Thorax; Image size 512x512; Field of view 351x351 mm; Slice 441 of 588; CT slice

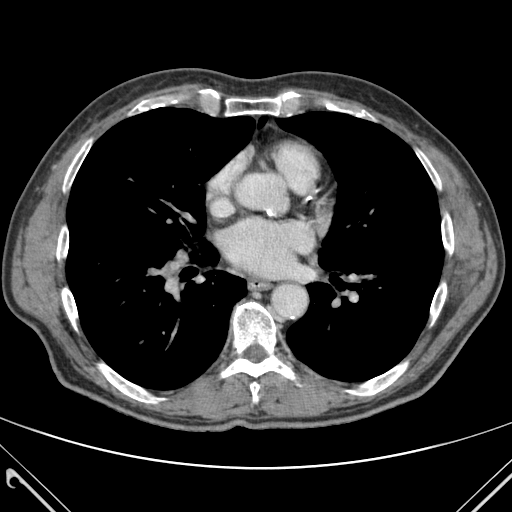 Segmented structures:
* lung: 66,107,265,389; 277,111,443,381
* bone: 250,382,259,401; 441,214,453,253; 325,103,373,118; 347,362,407,395; 221,302,294,379; 430,283,446,323; 224,92,303,115; 197,89,221,102; 62,288,77,329; 57,227,68,268; 129,100,165,112; 417,151,440,188; 99,364,163,402; 63,140,91,190